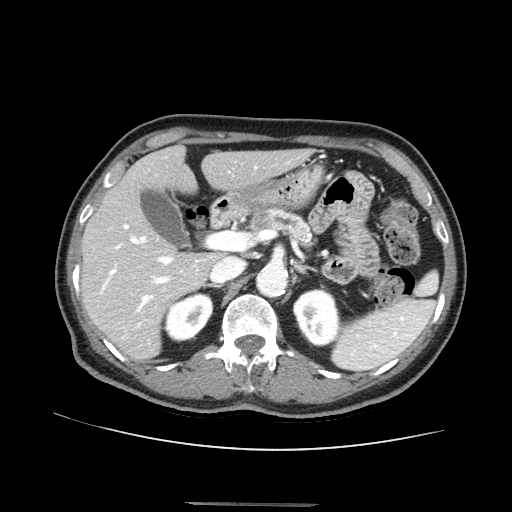

CT image; 512x512
Pancreas: bounding box {"x1": 251, "y1": 210, "x2": 313, "y2": 246}.
Pancreatic tumor: bounding box {"x1": 256, "y1": 215, "x2": 269, "y2": 229}.